FLAIR magnetic resonance.
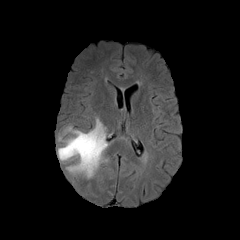
T1-weighted MR.
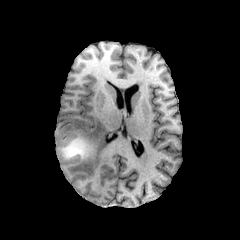
Post-contrast T1-weighted MRI.
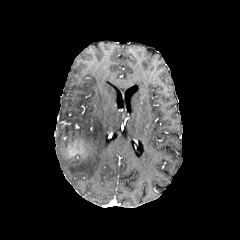
T2-weighted magnetic resonance.
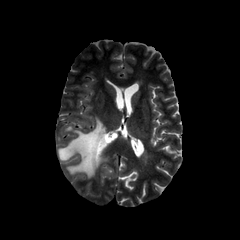
Brain | 240x240 px
{"non-enhancing_tumor_core": ["<bbox>69, 143, 83, 155</bbox>"], "edema": ["<bbox>58, 118, 110, 178</bbox>"]}